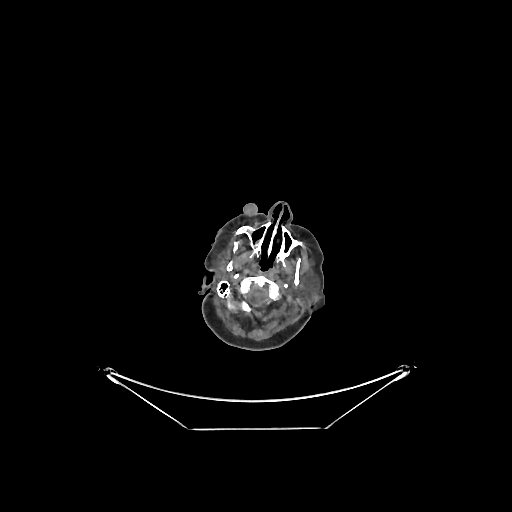 Head; CT scan slice

Brain: box=[246, 284, 269, 307].